Field of view 240 mm wide, 1.00 mm slice spacing. Slice index 61. 240x240.
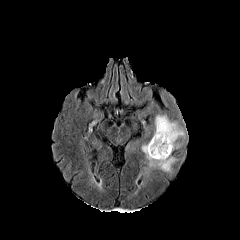
FLAIR MR image.
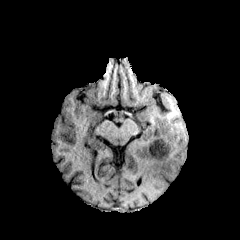
T1-weighted MR image.
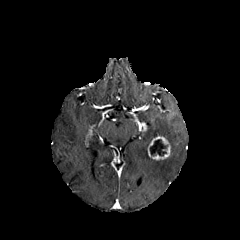
Post-contrast T1-weighted MR image.
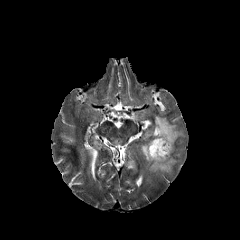
T2-weighted MR image.
Annotated regions:
• non-enhancing tumor core: region(149, 139, 166, 156)
• enhancing tumor: region(147, 135, 170, 160)
• edema: region(152, 114, 184, 153); region(142, 141, 177, 173)